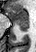

MRI. Hippocampus.
The anterior hippocampus lies within box=[8, 7, 29, 24]. The posterior hippocampus is at box=[18, 25, 29, 31].